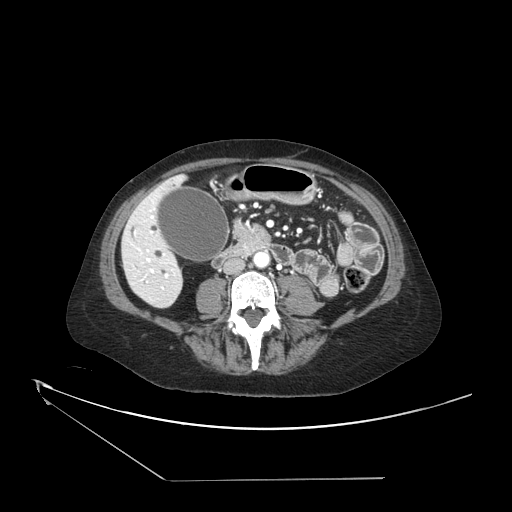

Image size 512x512. Computed tomography.

- pancreas: region(233, 220, 270, 257)